CT scan slice | Slice 563 of 846

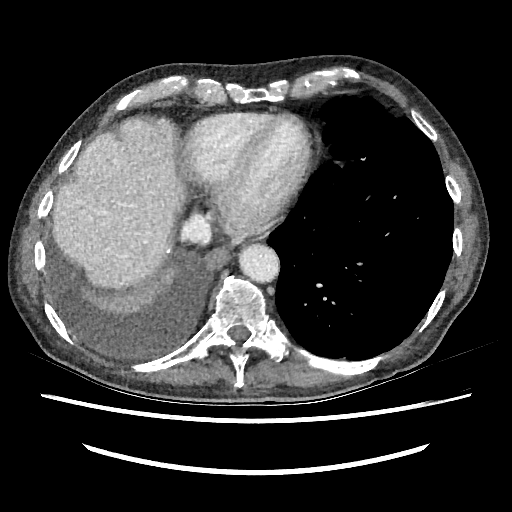

liver:
  - l=54, t=118, r=185, b=286